Head, 240x240 px, Image width 240 mm
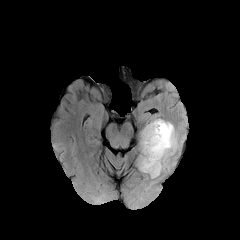
FLAIR MRI.
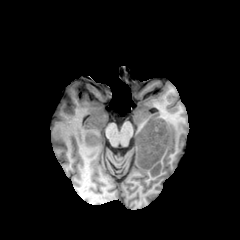
Same slice, T1-weighted MRI.
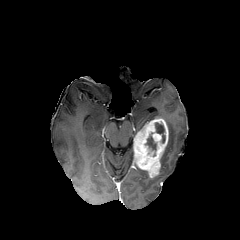
Post-contrast T1-weighted MR.
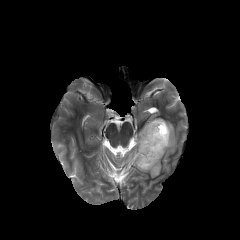
T2-weighted MR of the same slice.
<segmentation>
  <edema>154:121:178:177</edema>
  <enhancing_tumor>133:118:168:177</enhancing_tumor>
  <non-enhancing_tumor_core>155:123:165:142, 145:136:156:149</non-enhancing_tumor_core>
</segmentation>